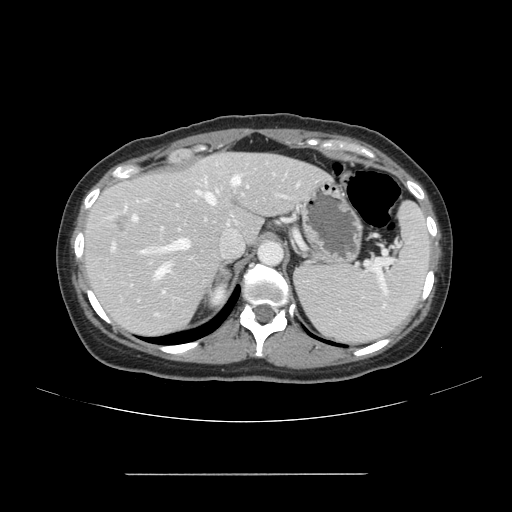
512x512 px, Computed tomography, Liver
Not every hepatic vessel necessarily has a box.
Annotated regions:
- hepatic vessel: rect(232, 175, 240, 184); rect(246, 185, 248, 187); rect(139, 238, 189, 253); rect(133, 215, 137, 220); rect(196, 191, 215, 204); rect(154, 264, 170, 277); rect(112, 244, 114, 249); rect(205, 180, 206, 183)
- liver tumor: rect(108, 217, 133, 242)